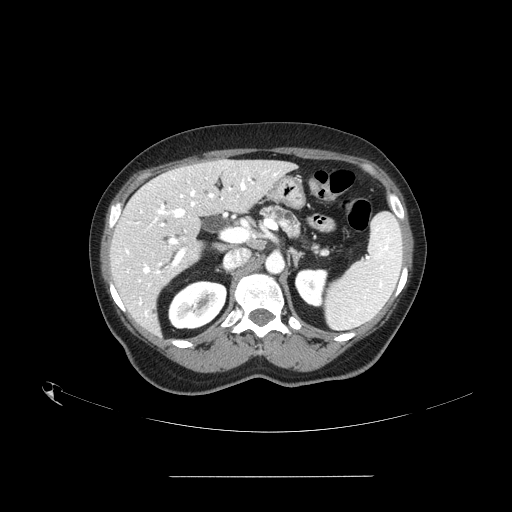
CT
Findings:
- pancreas: (260, 205, 304, 240)